Computed tomography. Image size 512x512. 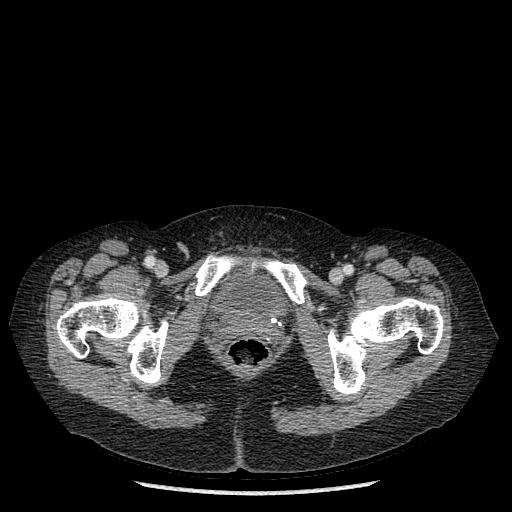

4 bone regions are bounded by rect(327, 298, 444, 396); rect(251, 260, 307, 303); rect(195, 255, 240, 295); rect(55, 294, 168, 385). The urinary bladder is bounded by rect(204, 261, 297, 340).